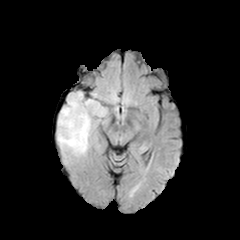
FLAIR MR image.
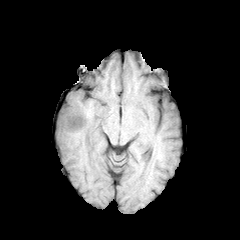
T1-weighted magnetic resonance of the same slice.
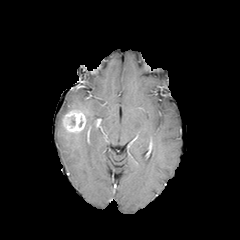
Same slice, post-contrast T1-weighted MRI.
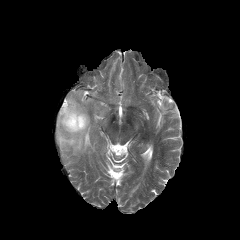
T2-weighted MR image.
Brain
The enhancing tumor appears at box=[62, 106, 86, 133]. 2 edema regions are located at box=[56, 91, 108, 166]; box=[90, 90, 102, 99].